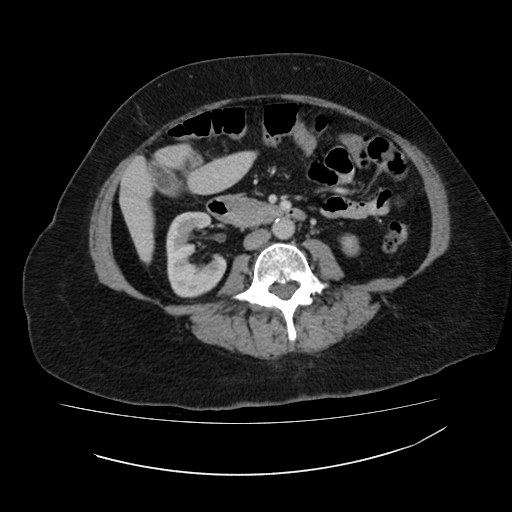 Image size 512x512 | CT
• kidney: 344,237,352,247; 167,212,226,296
• liver: 120,156,153,260; 156,145,189,166; 188,152,254,193